Chest. Computed tomography.
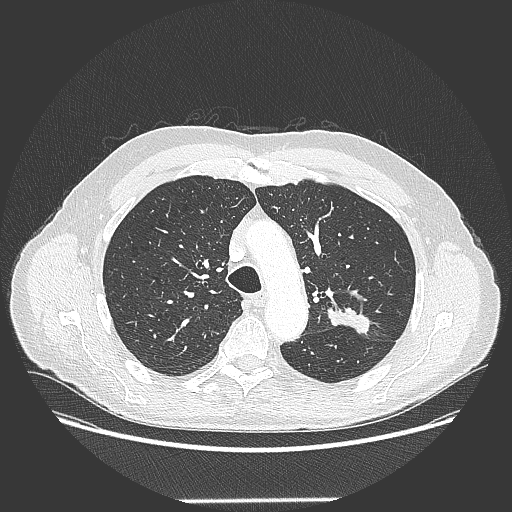

Lung tumor = region(326, 307, 371, 337).